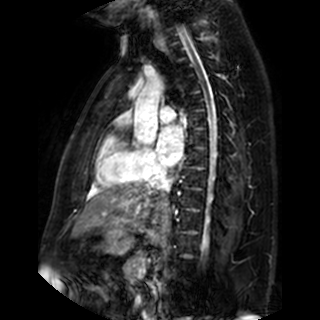 Cardiac; MRI slice

Left atrium: bounding box (left=157, top=125, right=183, bottom=166).